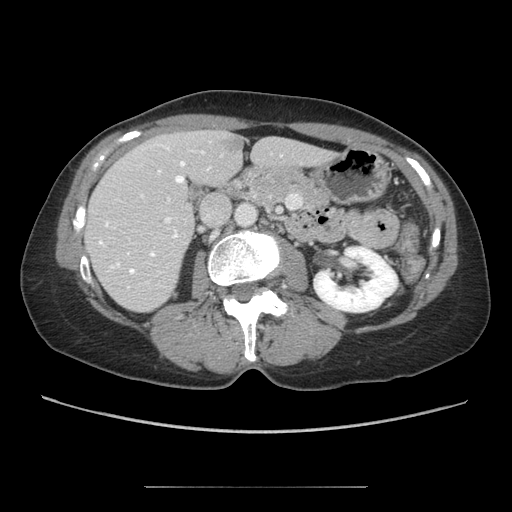 Abdomen | Computed tomography
Segmented structures:
• pancreas: rect(234, 166, 331, 212)